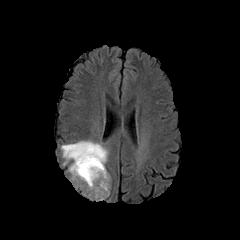
FLAIR magnetic resonance.
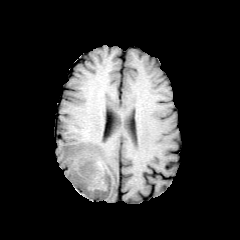
T1-weighted MR of the same slice.
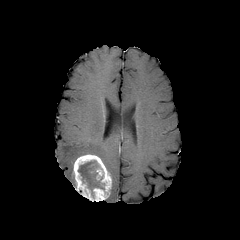
Same slice, post-contrast T1-weighted MR.
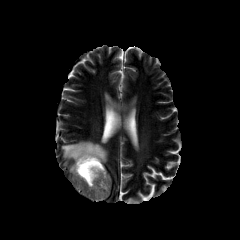
T2-weighted MRI.
240x240 px
<segmentation>
  <edema>61 140 108 177</edema>
  <non-enhancing_tumor_core>78 160 100 187</non-enhancing_tumor_core>
  <enhancing_tumor>71 154 111 201</enhancing_tumor>
</segmentation>